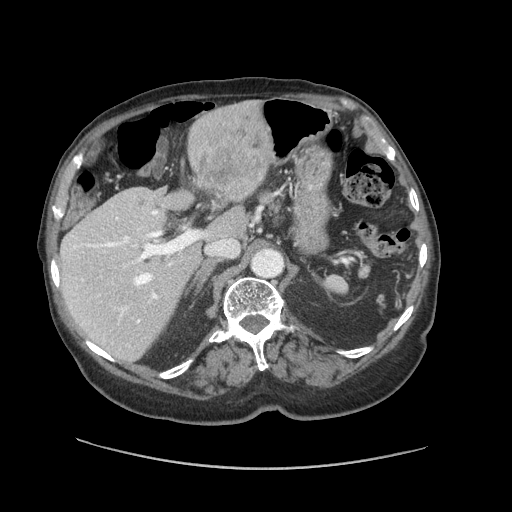 CT slice; Liver; 512x512 px
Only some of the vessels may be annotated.
Segmented structures:
• liver tumor: region(198, 111, 266, 194)
• hepatic vessel: region(108, 243, 114, 245); region(134, 273, 151, 285); region(206, 240, 238, 256); region(149, 233, 157, 235); region(139, 230, 201, 259); region(152, 211, 157, 213)